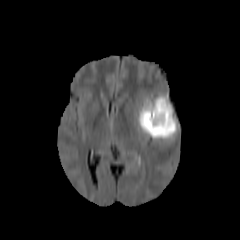
FLAIR MRI.
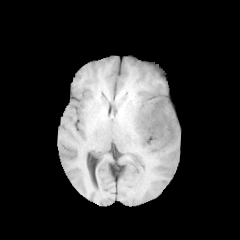
Same slice, T1-weighted MR image.
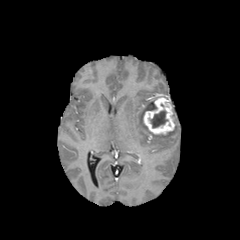
Same slice, post-contrast T1-weighted MRI.
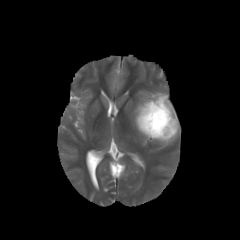
T2-weighted MRI of the same slice.
Non-enhancing tumor core at x1=151 y1=111 x2=167 y2=127.
Enhancing tumor at x1=143 y1=96 x2=175 y2=136.
Edema at x1=133 y1=94 x2=179 y2=144.